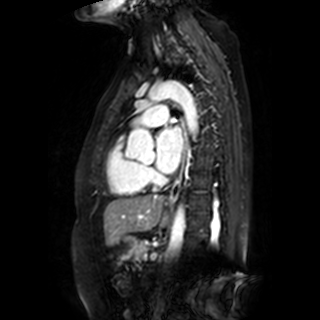 MR, 320x320, Heart
Left atrium = [156, 126, 182, 173].